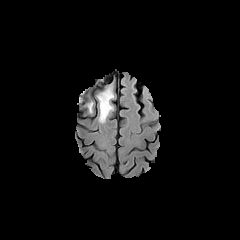
FLAIR MR image.
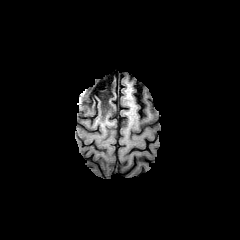
T1-weighted MR image of the same slice.
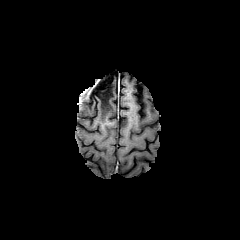
Post-contrast T1-weighted magnetic resonance.
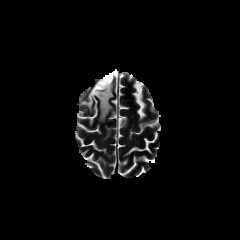
T2-weighted MRI.
Head
3 non-enhancing tumor core regions appear at 82, 98, 93, 107; 95, 84, 112, 108; 98, 114, 107, 125. The edema appears at 94, 84, 115, 119.